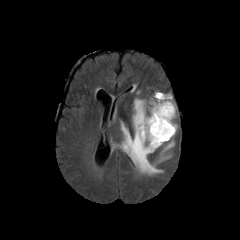
FLAIR MRI.
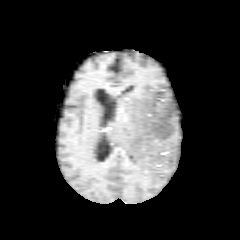
T1-weighted MRI.
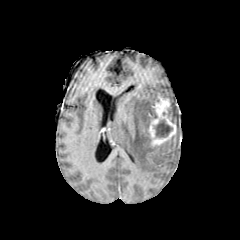
Post-contrast T1-weighted MR image.
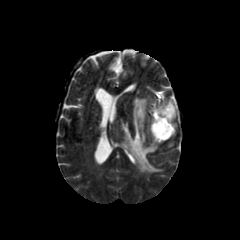
Same slice, T2-weighted MRI.
240x240; Brain
Non-enhancing tumor core: (left=154, top=120, right=172, bottom=137).
Enhancing tumor: (left=142, top=94, right=176, bottom=146).
Edema: (left=120, top=98, right=163, bottom=174).